512x512. Field of view 385 mm wide, 1.50 mm slice spacing. CT image.
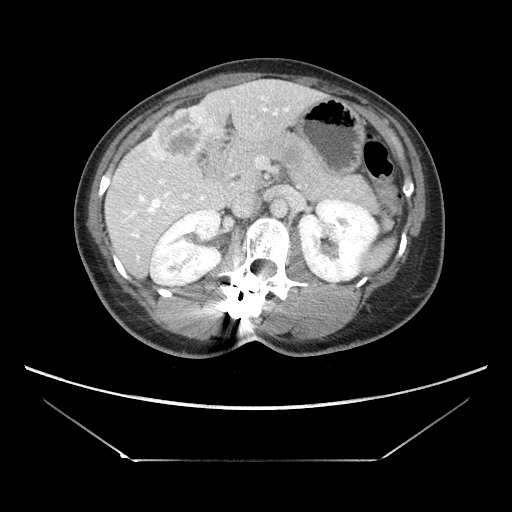
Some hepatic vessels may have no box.
Liver tumor: rect(143, 102, 214, 165).